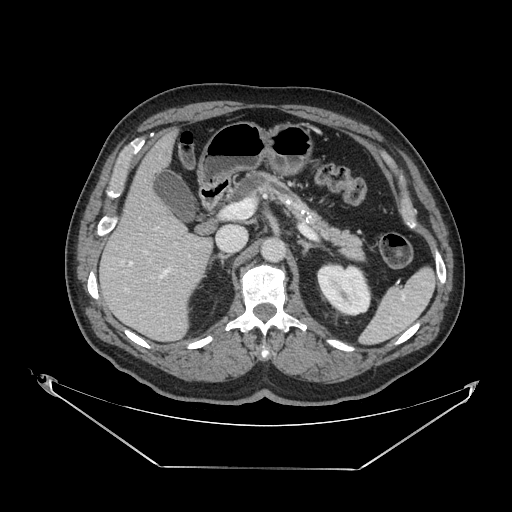

CT image.

{"pancreatic_tumor": ["l=235, t=175, r=262, b=198"], "pancreas": ["l=223, t=170, r=368, b=263"]}